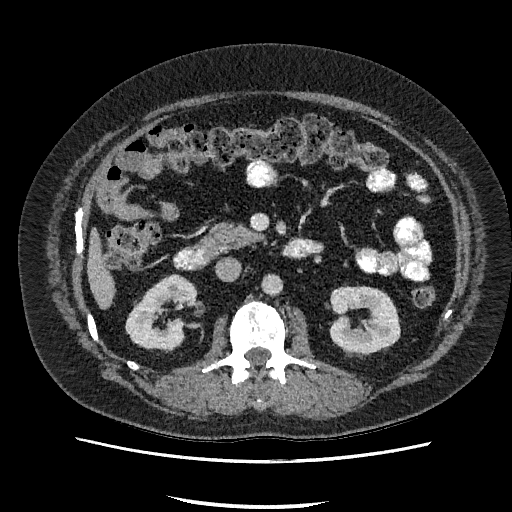 Liver; Computed tomography
Kidney: x1=331 y1=287 x2=399 y2=352, x1=126 y1=276 x2=195 y2=348.
Liver: x1=88 y1=230 x2=114 y2=308.